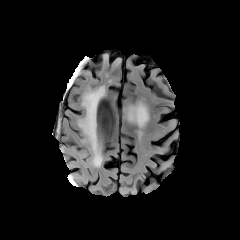
FLAIR magnetic resonance.
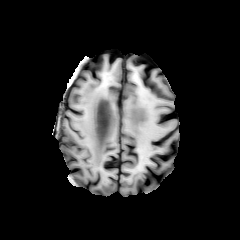
T1-weighted MRI.
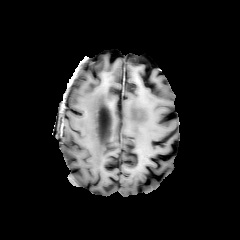
Same slice, post-contrast T1-weighted MR.
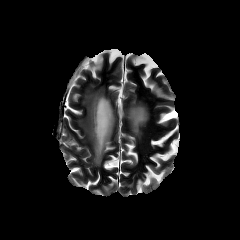
T2-weighted MR image.
Head
Edema — (79,89,102,167).